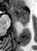 MR
The posterior hippocampus appears at (x1=20, y1=22, x2=27, y2=25). The anterior hippocampus appears at (x1=11, y1=7, x2=28, y2=21).